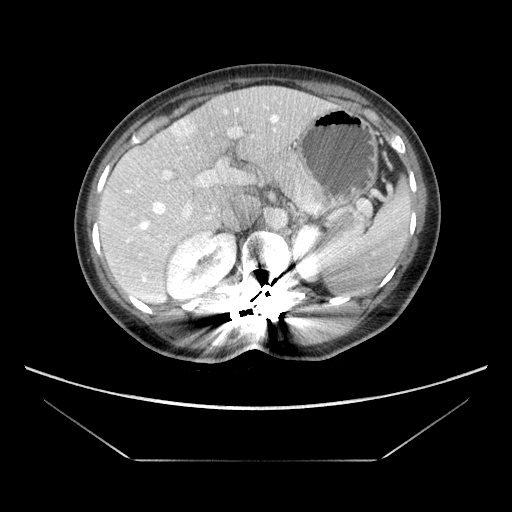

512x512 px; CT image
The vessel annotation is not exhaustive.
<segmentation>
  <liver_tumor><box>171,121,192,138</box></liver_tumor>
  <hepatic_vessel><box>229,128,240,135</box>, <box>163,171,170,178</box>, <box>154,203,163,212</box>, <box>194,162,243,186</box>, <box>176,202,192,221</box></hepatic_vessel>
</segmentation>